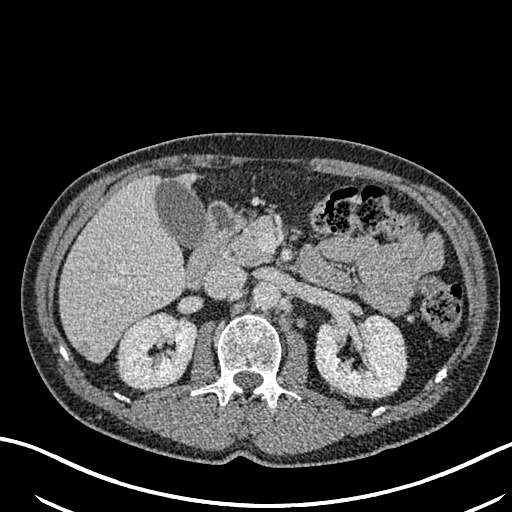 Liver | CT
2 liver regions appear at box(60, 177, 184, 361); box(179, 174, 194, 186). 2 kidney regions are located at box(119, 315, 195, 388); box(316, 315, 405, 397). 2 hepatic lesion regions are bounded by box(91, 260, 104, 273); box(75, 341, 90, 357).